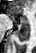
MR image
{
  "posterior_hippocampus": [
    "region(15, 23, 29, 41)"
  ],
  "anterior_hippocampus": [
    "region(11, 16, 16, 22)",
    "region(20, 15, 28, 22)"
  ]
}